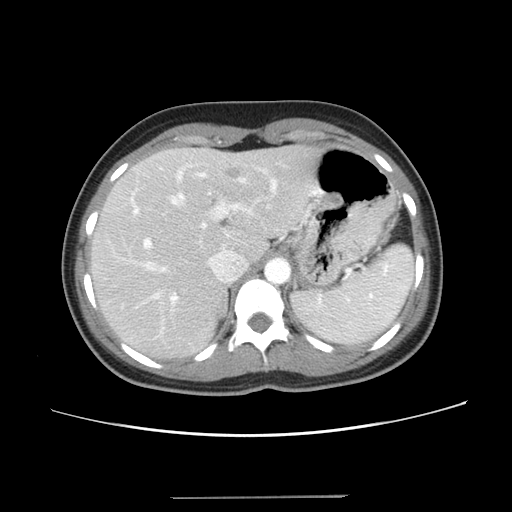 CT | Liver
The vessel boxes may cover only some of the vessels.
<segmentation>
  <liver_tumor>x1=225, y1=167, x2=243, y2=179</liver_tumor>
  <hepatic_vessel>x1=267, y1=206, x2=270, y2=207; x1=202, y1=223, x2=206, y2=227; x1=209, y1=193, x2=210, y2=194; x1=198, y1=173, x2=206, y2=177; x1=223, y1=248, x2=225, y2=252; x1=161, y1=267, x2=165, y2=271; x1=172, y1=194, x2=183, y2=204; x1=171, y1=295, x2=177, y2=303; x1=210, y1=259, x2=214, y2=265; x1=132, y1=193, x2=139, y2=213; x1=146, y1=263, x2=154, y2=270; x1=216, y1=204, x2=248, y2=217; x1=144, y1=239, x2=151, y2=247; x1=272, y1=179, x2=276, y2=189</hepatic_vessel>
</segmentation>